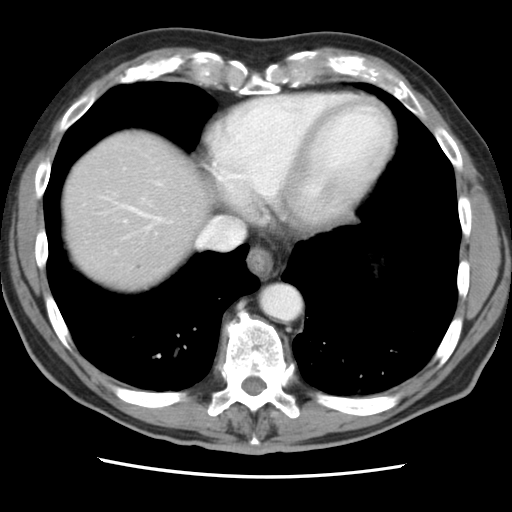
CT scan slice. Abdomen.
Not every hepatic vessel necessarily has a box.
Hepatic vessel at box(150, 216, 161, 222); box(141, 199, 143, 201); box(116, 203, 123, 206); box(125, 220, 126, 222); box(147, 224, 152, 229); box(156, 182, 160, 184); box(115, 251, 116, 253); box(130, 208, 146, 215).